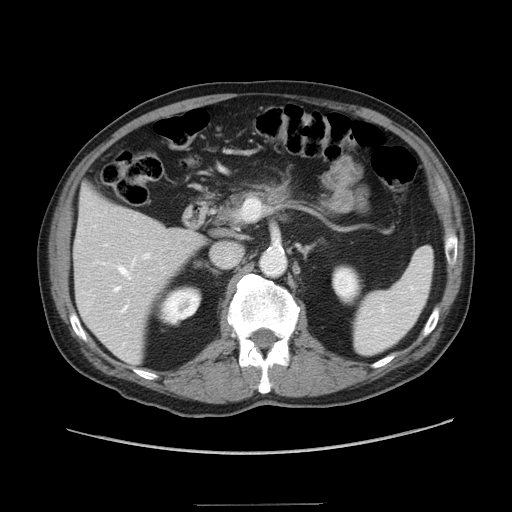 CT slice. The pancreatic tumor is at [270,190,286,202]. The pancreas lies within [218,183,289,223].